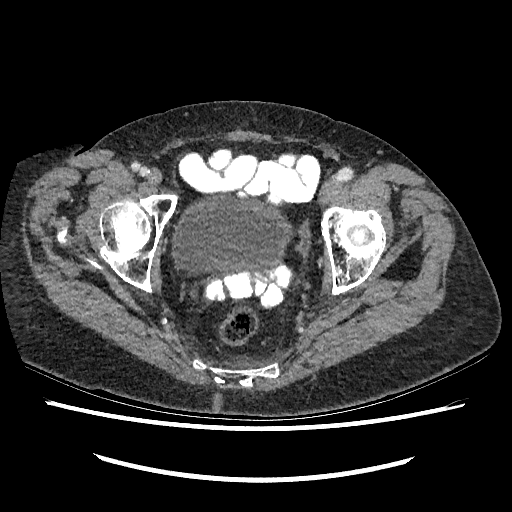
512x512 px; Pelvis; CT slice
The urinary bladder is bounded by 173:192:294:274.